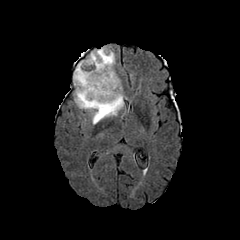
FLAIR MR.
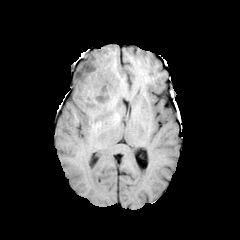
T1-weighted magnetic resonance.
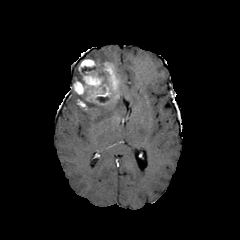
Same slice, post-contrast T1-weighted MR image.
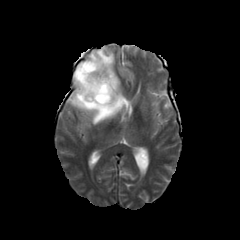
T2-weighted magnetic resonance.
240x240 | Head
2 enhancing tumor regions are bounded by [73,58,119,104], [77,99,87,109]. 2 edema regions are located at [71,80,126,124], [87,47,114,66]. 2 non-enhancing tumor core regions are bounded by [97,97,109,102], [74,68,81,80].